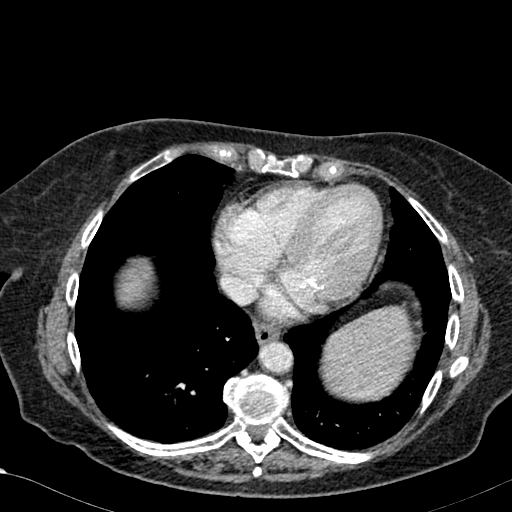
CT | Abdomen

<segmentation>
  <liver>x1=120 y1=271 x2=144 y2=299</liver>
</segmentation>